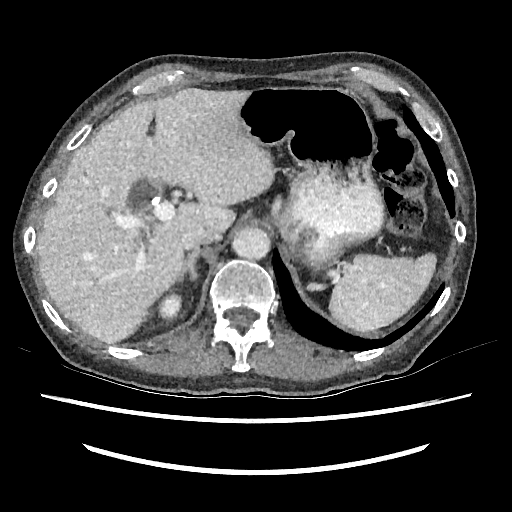 Computed tomography
Liver: l=37, t=89, r=272, b=342.
Kidney: l=162, t=297, r=178, b=315.